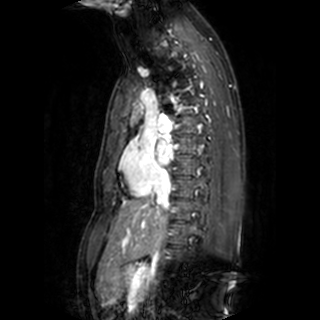
Magnetic resonance. 320x320 px. Left atrium — x1=156, y1=140, x2=172, y2=164.